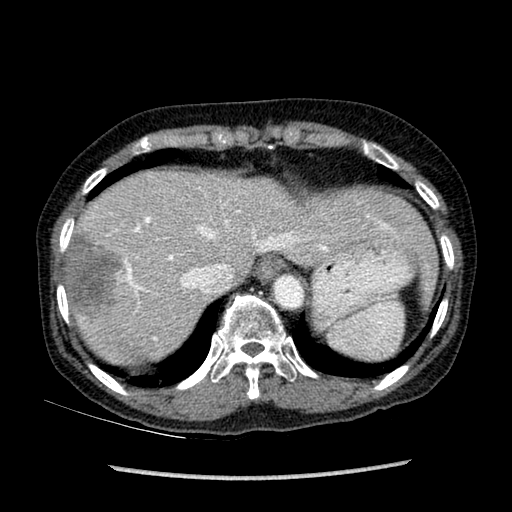
CT scan slice; Abdomen
liver: (x1=71, y1=167, x2=438, y2=364) | focal liver lesion: (x1=62, y1=232, x2=123, y2=318)